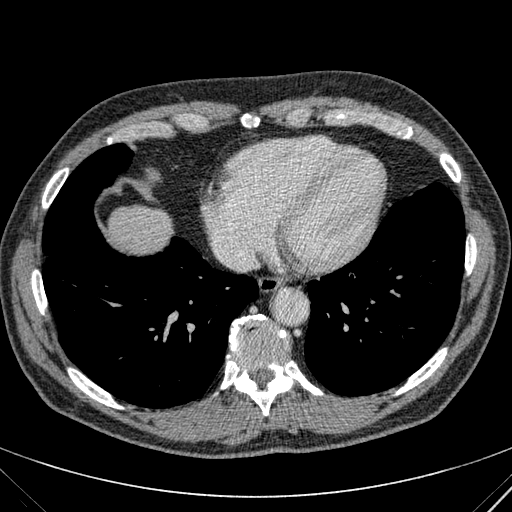
CT scan slice. 512x512 px.

Liver: {"x1": 107, "y1": 207, "x2": 171, "y2": 253}.